CT image.
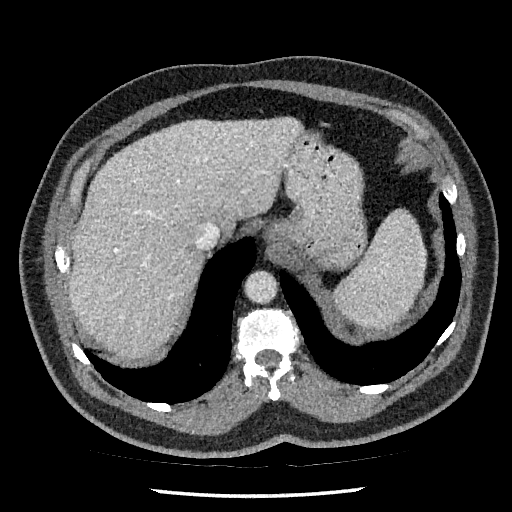
Liver at x1=70, y1=118, x2=299, y2=357.